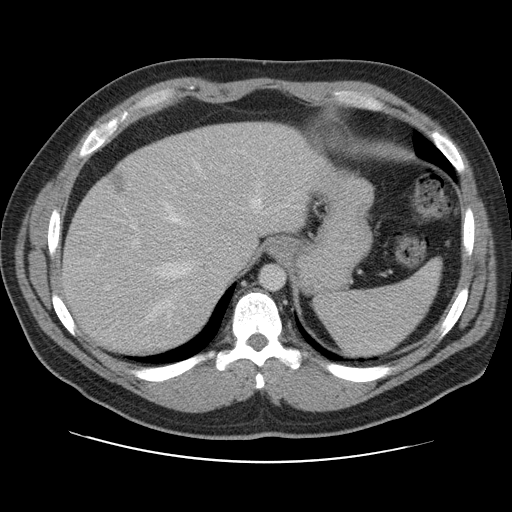
Liver. Image size 512x512. CT scan slice.
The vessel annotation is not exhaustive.
liver tumor: <box>110,173,124,192</box> | [15/18] hepatic vessel: <box>169,185,172,189</box>, <box>131,225,136,228</box>, <box>188,287,191,289</box>, <box>174,191,176,194</box>, <box>180,262,190,273</box>, <box>210,164,212,167</box>, <box>130,237,138,246</box>, <box>251,198,261,211</box>, <box>274,209,277,210</box>, <box>192,158,199,174</box>, <box>182,166,187,170</box>, <box>148,305,160,319</box>, <box>167,300,174,307</box>, <box>238,221,241,222</box>, <box>153,263,178,278</box>